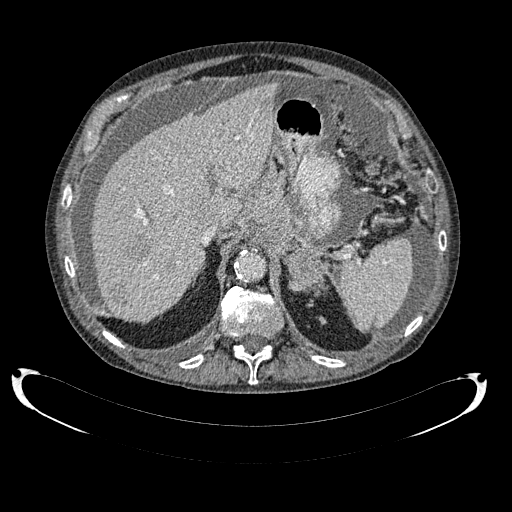

Computed tomography
<segmentation>
  <focal_liver_lesion>[194, 199, 212, 221], [123, 235, 151, 262], [111, 286, 127, 304]</focal_liver_lesion>
  <liver>[92, 82, 277, 320]</liver>
</segmentation>